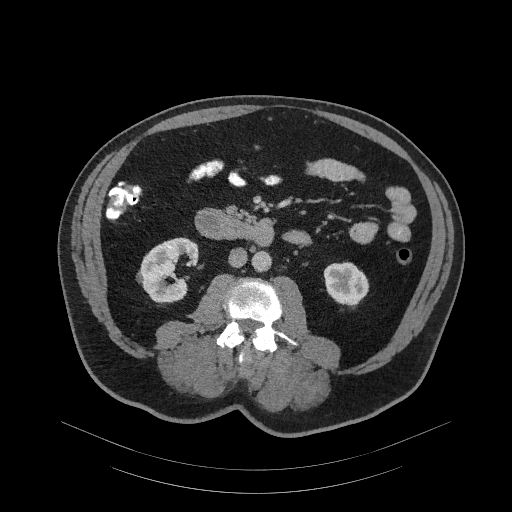
CT scan slice; Abdomen; Image size 512x512
<segmentation>
  <pancreas>[228,206,267,227]</pancreas>
</segmentation>